512x512 px. CT slice.

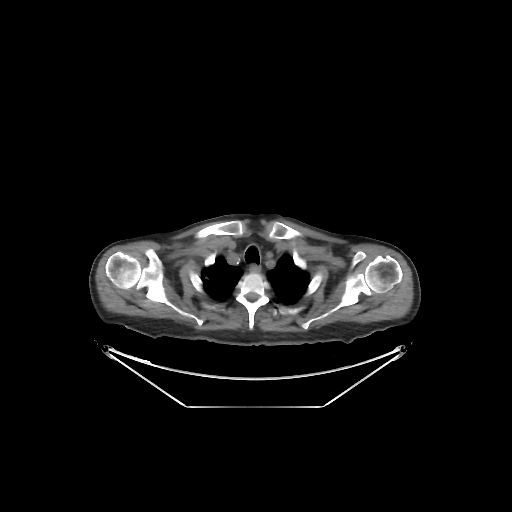

Lung at (201,255,243,301), (266,253,310,305), (245,246,259,264).
Bone at (303,312,329,328), (105,249,202,324), (309,278,319,292), (236,273,268,327), (352,252,365,266), (330,256,402,311), (190,272,201,290), (205,253,214,264), (196,221,242,237), (269,222,301,242).